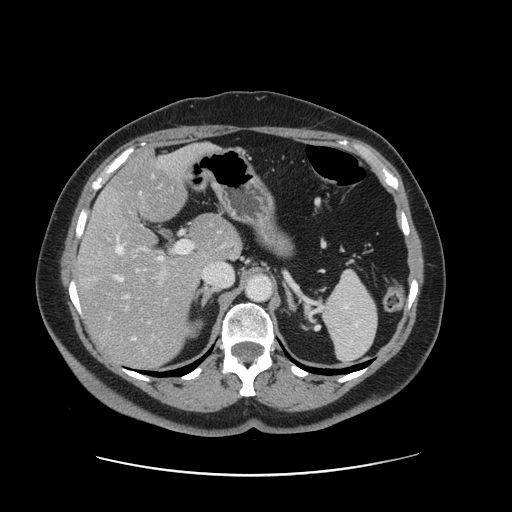

CT scan slice
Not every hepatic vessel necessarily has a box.
7 hepatic vessel regions appear at bbox(125, 295, 128, 297); bbox(115, 275, 122, 281); bbox(132, 337, 135, 340); bbox(137, 269, 139, 271); bbox(117, 236, 122, 253); bbox(142, 247, 145, 249); bbox(158, 256, 163, 260).